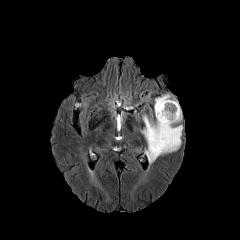
FLAIR MR.
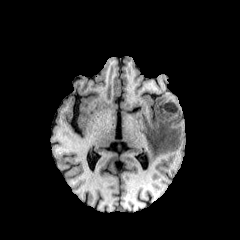
T1-weighted MRI of the same slice.
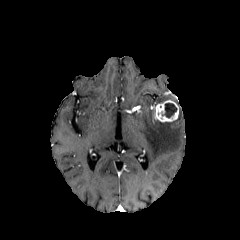
Same slice, post-contrast T1-weighted magnetic resonance.
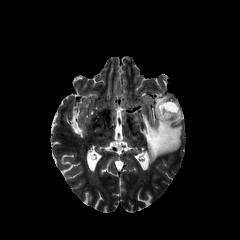
T2-weighted MR of the same slice.
Brain.
Annotated regions:
* non-enhancing tumor core: [164,102,177,118]
* enhancing tumor: [155,100,179,122]
* edema: [140,109,183,166], [156,93,178,105]